Brain, Slice 66/155
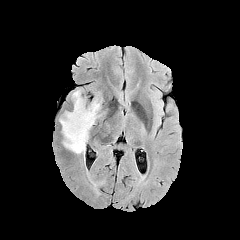
FLAIR MR image.
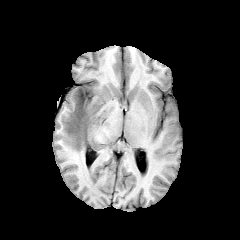
T1-weighted MR.
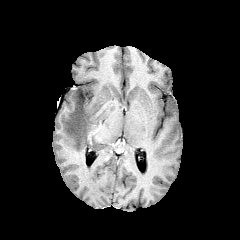
Post-contrast T1-weighted MR image.
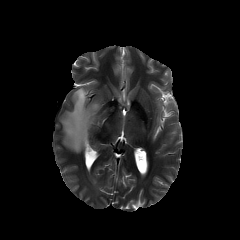
T2-weighted MR image.
The edema is at 59 88 101 157. The non-enhancing tumor core is at 77 92 84 112.